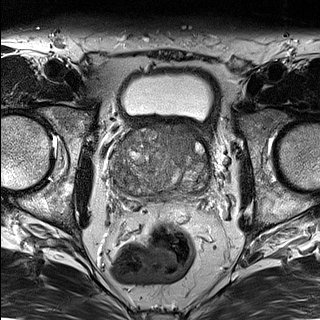
T2-weighted MR.
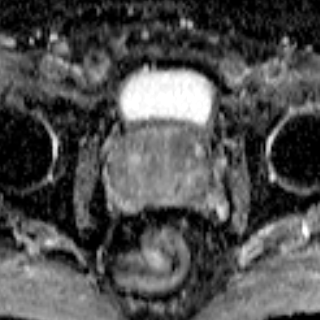
ADC MR.
Prostate
The prostate peripheral zone lies within [120,190,197,200]. The prostate transition zone is at [111,124,207,195].